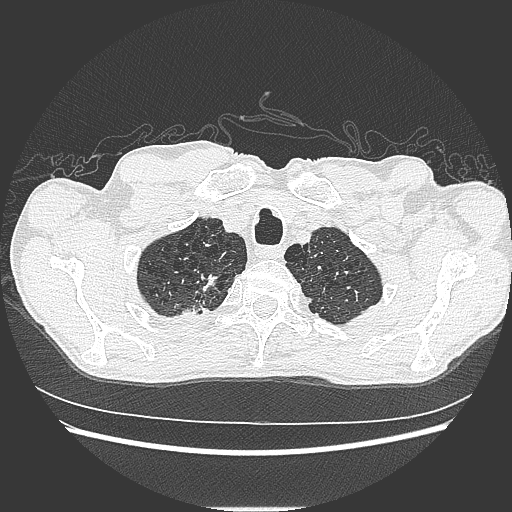

Lung; CT slice
Lung tumor = box=[171, 272, 222, 318].